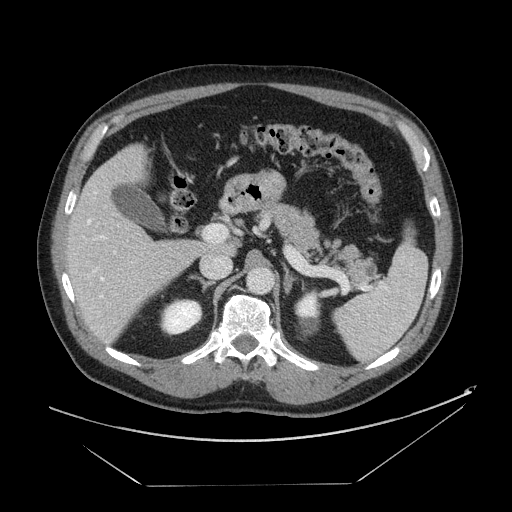 Image size 512x512. CT image.
{"pancreatic_tumor": ["360,261,378,278"], "pancreas": ["265,203,375,287"]}